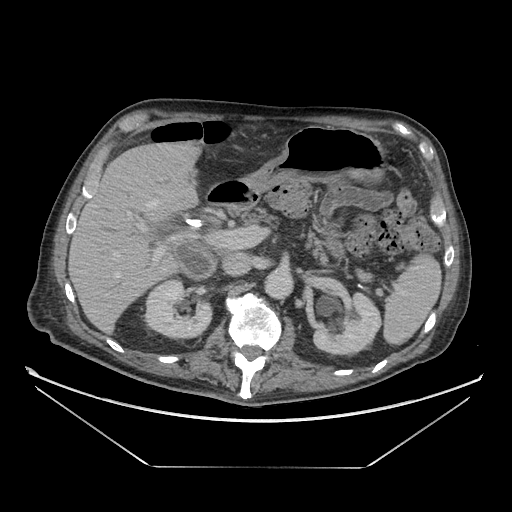
CT scan slice | Abdomen
pancreas:
  - 307, 234, 326, 261
  - 244, 209, 274, 224